Abdomen | CT | Slice 256/519

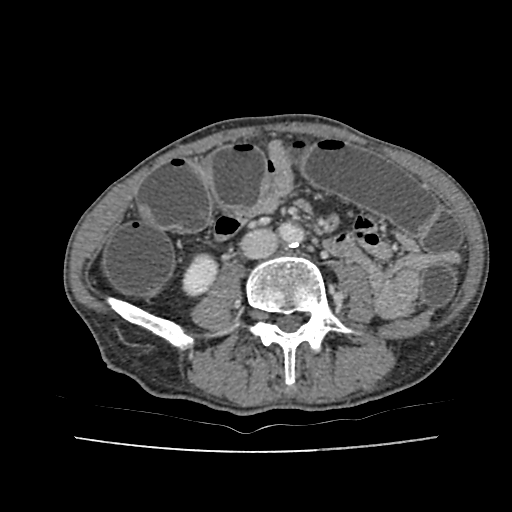 Kidney at (184,258,215,293).